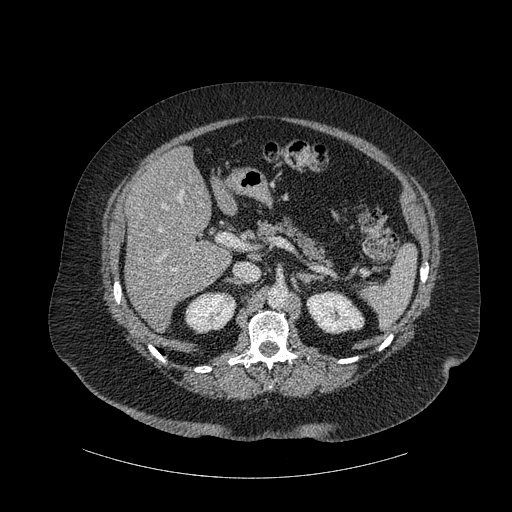

512x512 px; Computed tomography
<segmentation>
  <bone>338, 357, 357, 363; 194, 366, 211, 372; 114, 282, 121, 303; 420, 265, 428, 281; 228, 311, 297, 368; 379, 334, 392, 350; 149, 345, 165, 362</bone>
  <liver>125, 147, 230, 331; 219, 193, 237, 214</liver>
  <kidney>186, 294, 235, 331; 307, 292, 363, 332</kidney>
</segmentation>